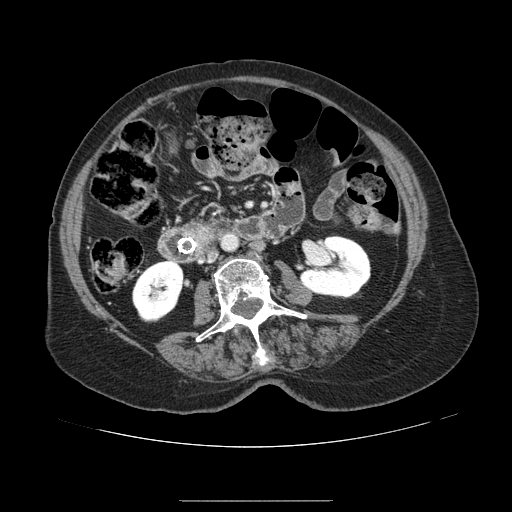

Abdomen; CT slice; Image size 512x512
Annotated regions:
• pancreatic tumor: left=195, top=228, right=210, bottom=247
• pancreas: left=182, top=215, right=220, bottom=255